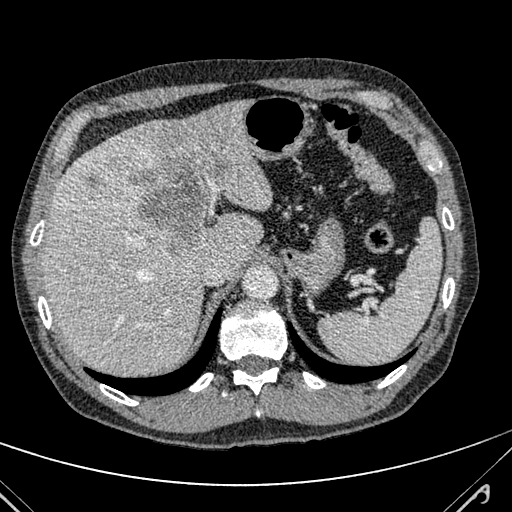 CT scan slice | Abdomen
<segmentation>
  <liver>[45,100,270,374]</liver>
  <hepatic_lesion>[130,146,225,249], [106,159,118,174], [88,179,101,187]</hepatic_lesion>
</segmentation>